Image width 388 mm. Slice 525 of 733. CT scan slice.
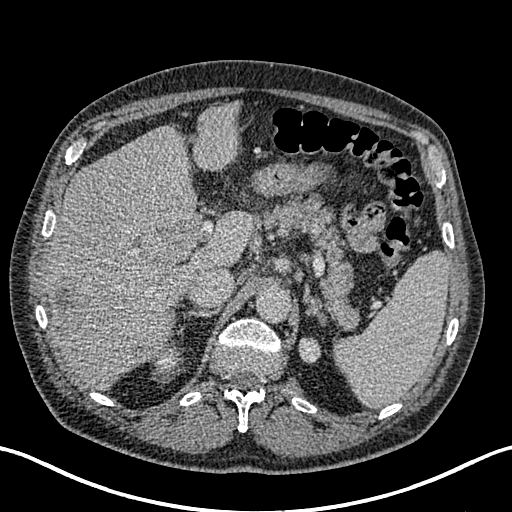
<segmentation>
  <liver>region(46, 100, 253, 389)</liver>
  <liver_lesion>region(128, 339, 151, 360); region(146, 218, 194, 272); region(52, 279, 89, 328)</liver_lesion>
  <kidney>region(301, 340, 319, 361); region(158, 354, 174, 368)</kidney>
</segmentation>